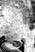 MR image
Posterior hippocampus — box(7, 41, 21, 46).